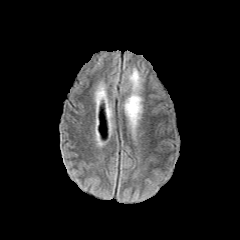
FLAIR magnetic resonance.
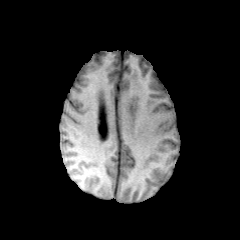
T1-weighted MR image of the same slice.
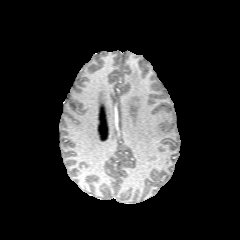
Post-contrast T1-weighted magnetic resonance.
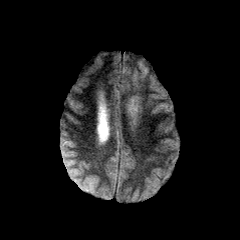
Same slice, T2-weighted MR.
Brain.
2 edema regions are located at (123,92,142,130), (129,69,141,92).